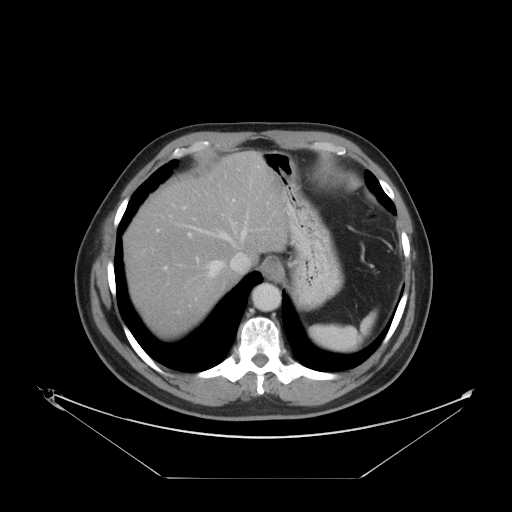 Abdomen | 512x512 px | CT slice
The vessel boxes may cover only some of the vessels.
10 hepatic vessel regions are bounded by [183,207,184,208], [208,261,221,276], [188,233,190,235], [194,228,214,235], [197,258,198,260], [219,232,229,239], [232,199,234,201], [231,221,235,226], [241,223,246,237], [229,253,248,270].